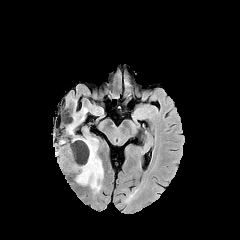
FLAIR magnetic resonance.
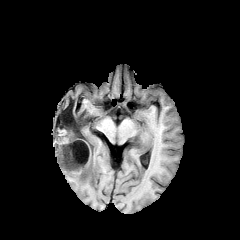
Same slice, T1-weighted MR image.
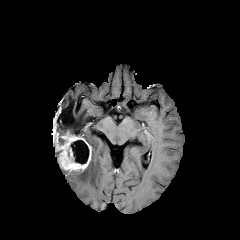
Post-contrast T1-weighted MRI.
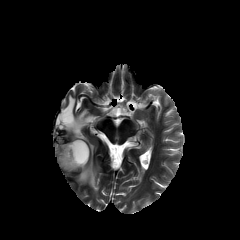
Same slice, T2-weighted MR.
Brain
2 non-enhancing tumor core regions are located at box=[53, 120, 84, 155]; box=[70, 139, 91, 164]. The enhancing tumor is located at box=[56, 132, 89, 170]. 3 edema regions are bounded by box=[58, 126, 68, 137]; box=[72, 125, 103, 191]; box=[67, 96, 88, 121].